CT slice | 512x512 | Abdomen

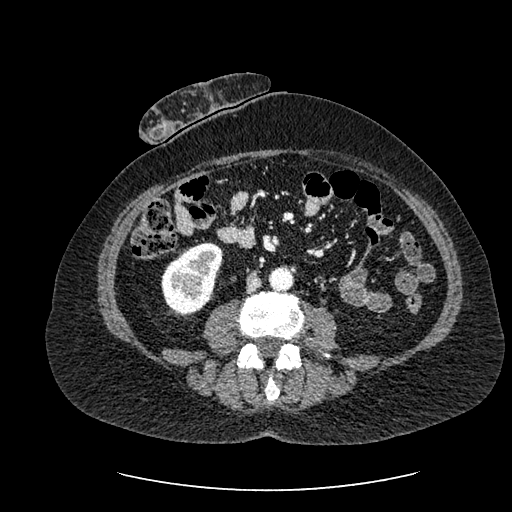

The kidney appears at rect(162, 243, 221, 313).